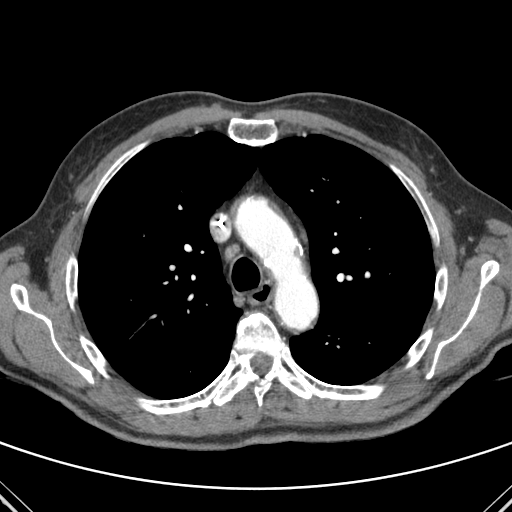

CT image; Chest
The lung is at {"x1": 78, "y1": 131, "x2": 434, "y2": 399}. 10 bone regions appear at {"x1": 137, "y1": 312, "x2": 383, "y2": 414}, {"x1": 80, "y1": 336, "x2": 108, "y2": 377}, {"x1": 391, "y1": 165, "x2": 438, "y2": 244}, {"x1": 66, "y1": 255, "x2": 77, "y2": 309}, {"x1": 434, "y1": 266, "x2": 447, "y2": 309}, {"x1": 90, "y1": 143, "x2": 145, "y2": 202}, {"x1": 10, "y1": 284, "x2": 93, "y2": 383}, {"x1": 406, "y1": 328, "x2": 432, "y2": 367}, {"x1": 228, "y1": 118, "x2": 276, "y2": 145}, {"x1": 426, "y1": 260, "x2": 499, "y2": 378}.